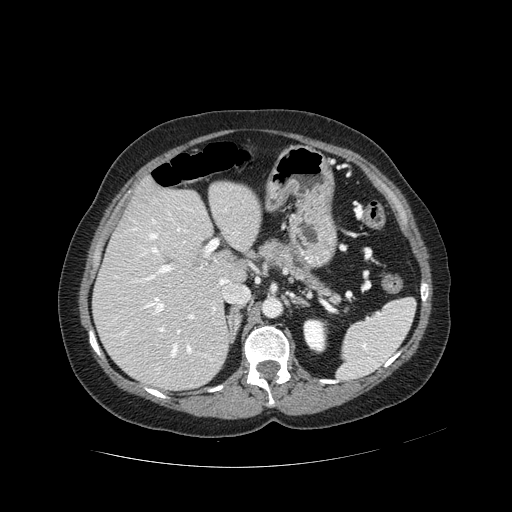 Abdomen. CT scan slice.

Pancreatic tumor: bounding box region(264, 242, 288, 265).
Pancreas: bounding box region(271, 241, 338, 302); region(260, 245, 274, 263).